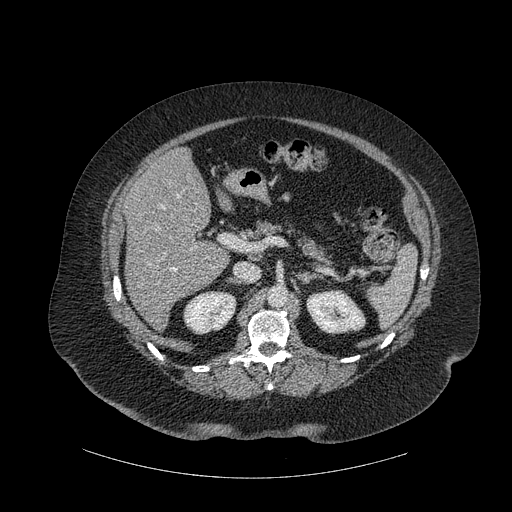
Computed tomography. Bone: bbox(148, 343, 162, 359); bbox(381, 333, 394, 347); bbox(420, 268, 428, 279); bbox(341, 355, 359, 362); bbox(113, 276, 120, 300); bbox(229, 311, 291, 371); bbox(192, 366, 209, 371).
Kidney: bbox(184, 292, 235, 333); bbox(307, 291, 364, 332).
Liver: bbox(221, 198, 232, 210); bbox(123, 149, 229, 330).